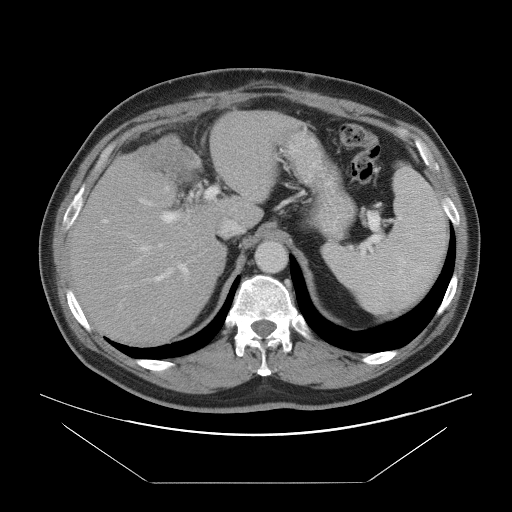

512x512, CT
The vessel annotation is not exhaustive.
Segmented structures:
* liver tumor: 138 144 176 169
* hepatic vessel: 103 219 106 221, 213 197 216 201, 152 270 170 280, 140 199 151 204, 161 212 178 222, 179 263 187 273